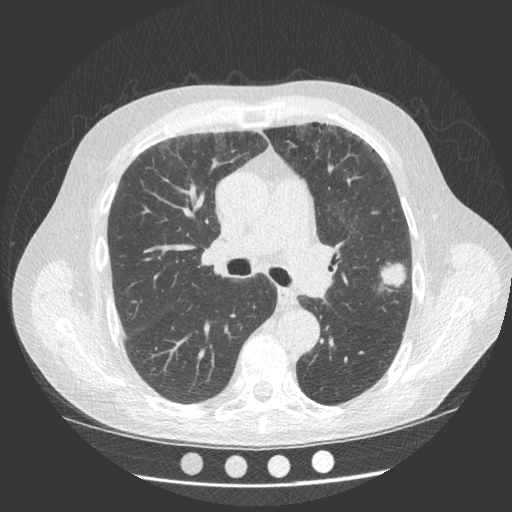 Computed tomography
The lung tumor appears at 374, 261, 407, 294.